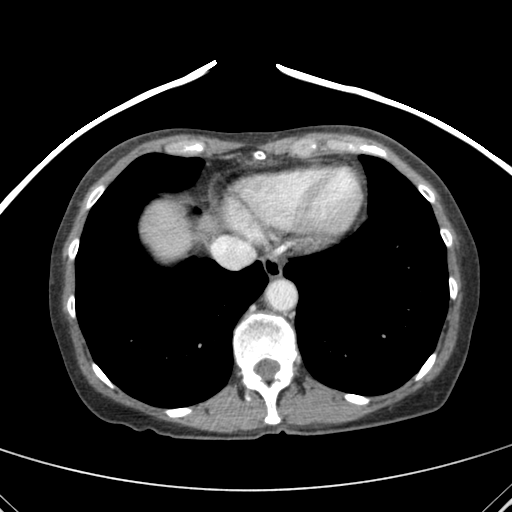

CT scan slice; Image size 512x512; Abdomen
Segmented structures:
- liver: l=145, t=203, r=212, b=254